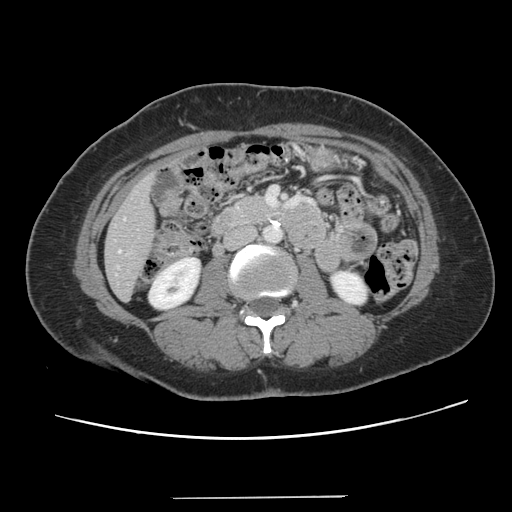
CT scan slice | 512x512 px

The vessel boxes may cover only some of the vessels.
Annotated regions:
• hepatic vessel: x1=118 y1=250 x2=120 y2=252